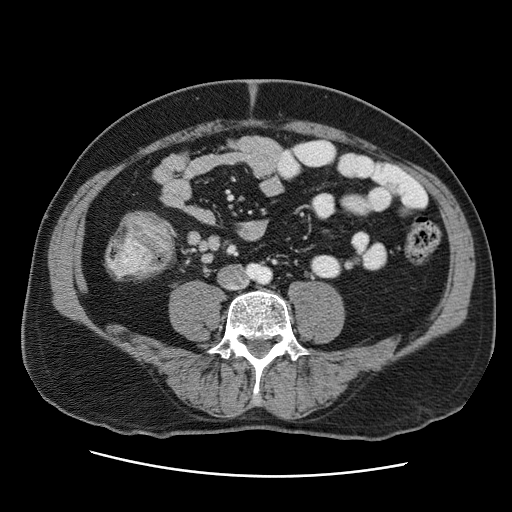 CT slice
{"colon_tumor": ["rect(104, 253, 121, 274)", "rect(126, 213, 173, 270)"]}